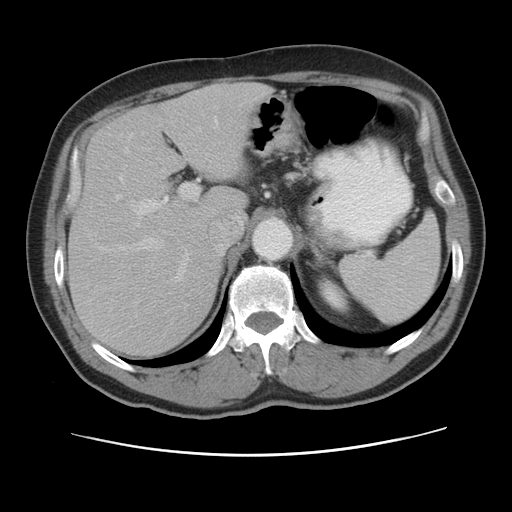 CT image | Liver
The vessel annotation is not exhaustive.
hepatic_vessel:
  - <box>175,252,188,280</box>
  - <box>198,127,199,129</box>
  - <box>126,133,132,139</box>
  - <box>115,195,119,198</box>
  - <box>119,175,122,180</box>
  - <box>135,220,138,224</box>
  - <box>161,169,164,172</box>
  - <box>124,148,128,153</box>
  - <box>143,149,145,150</box>
  - <box>131,200,134,203</box>
  - <box>120,134,122,136</box>